CT image; 512x512
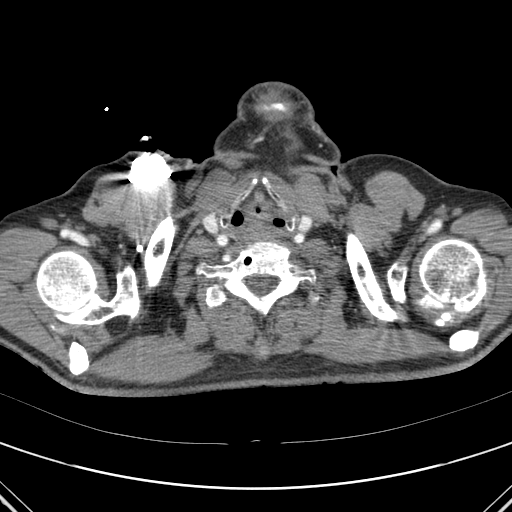

{
  "bone": [
    "l=38, t=255, r=140, b=323",
    "l=72, t=343, r=86, b=374",
    "l=145, t=220, r=176, b=276",
    "l=196, t=243, r=326, b=317",
    "l=392, t=241, r=480, b=310",
    "l=346, t=234, r=391, b=319",
    "l=421, t=222, r=440, b=238",
    "l=450, t=330, r=478, b=350"
  ]
}